Abdomen | Computed tomography 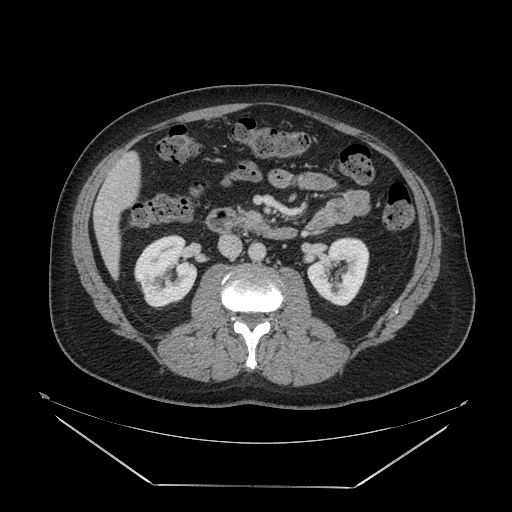

* pancreas: left=248, top=213, right=261, bottom=221